Computed tomography; Slice 135 of 455 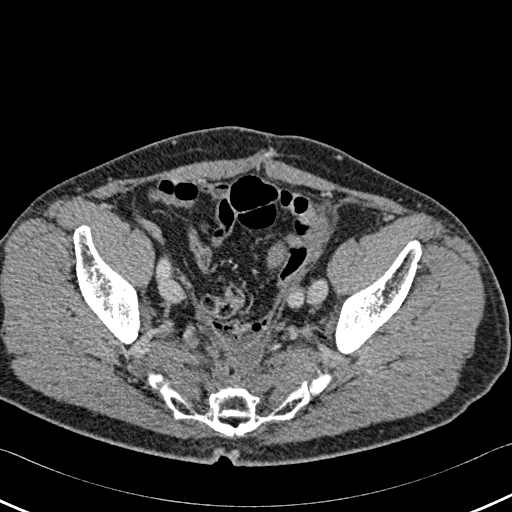 Annotated regions:
* bone: (149, 375, 330, 435), (73, 226, 139, 344), (336, 241, 421, 356)